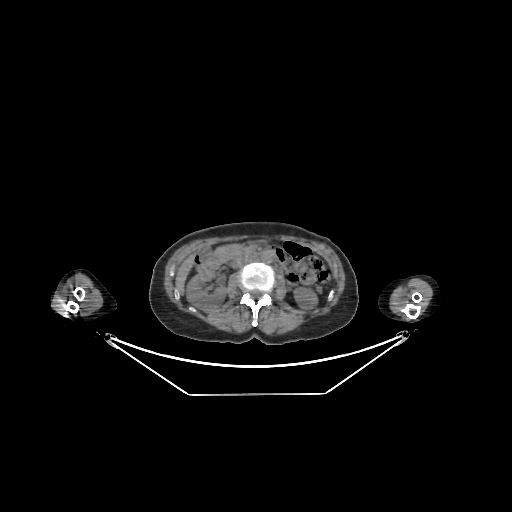

Liver, CT scan slice, 512x512

The liver appears at rect(176, 254, 194, 292). 2 kidney regions are located at rect(293, 285, 318, 312); rect(186, 269, 227, 310).